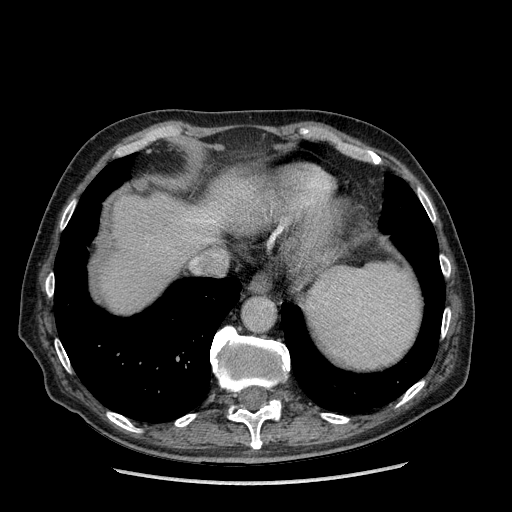
CT image

Liver = bbox(101, 170, 254, 312).